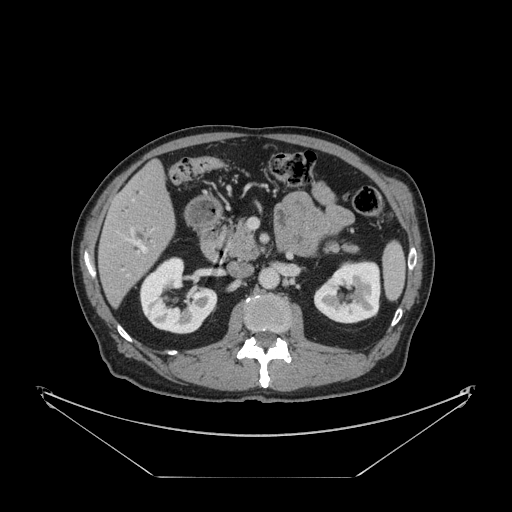

CT scan slice

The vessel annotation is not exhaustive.
Hepatic vessel — 129, 228, 145, 253.